Field of view 321 mm wide, 2.50 mm slice spacing | Image size 512x512 | CT slice

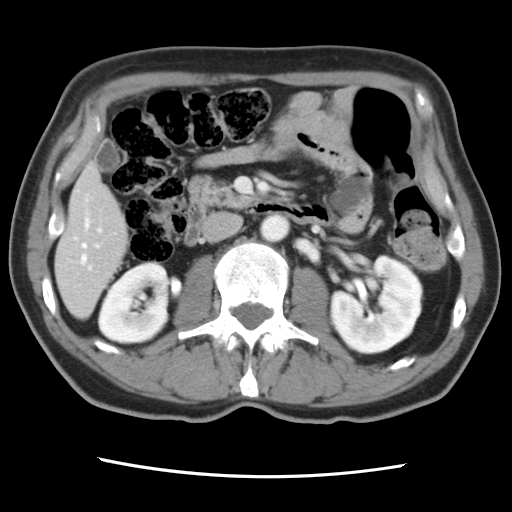
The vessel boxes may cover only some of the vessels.
Hepatic vessel — bbox=[98, 229, 101, 231]; bbox=[89, 266, 91, 269]; bbox=[75, 237, 77, 239]; bbox=[82, 244, 85, 247]; bbox=[82, 255, 86, 262]; bbox=[96, 245, 98, 247]; bbox=[85, 218, 89, 227].